Slice 42/85; CT slice
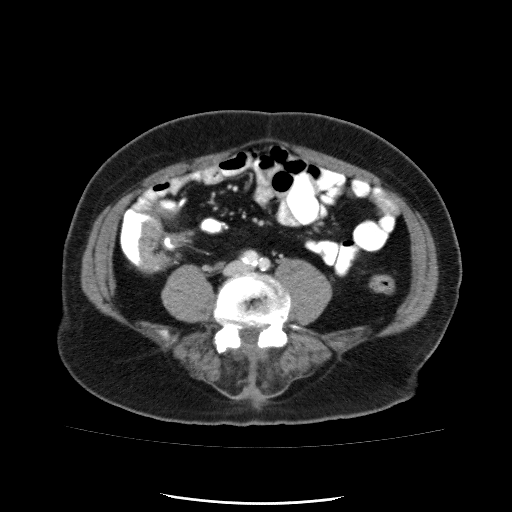
The colon tumor is located at 138,219,168,271.